Slice index 231. CT slice. 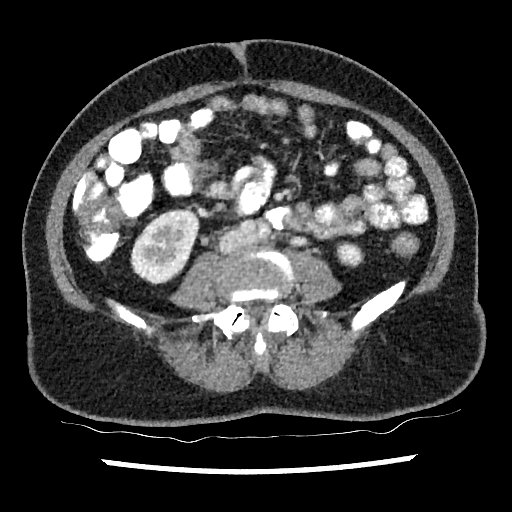 Kidney: bounding box <bbox>342, 255, 356, 263</bbox>, <bbox>132, 211, 197, 282</bbox>.